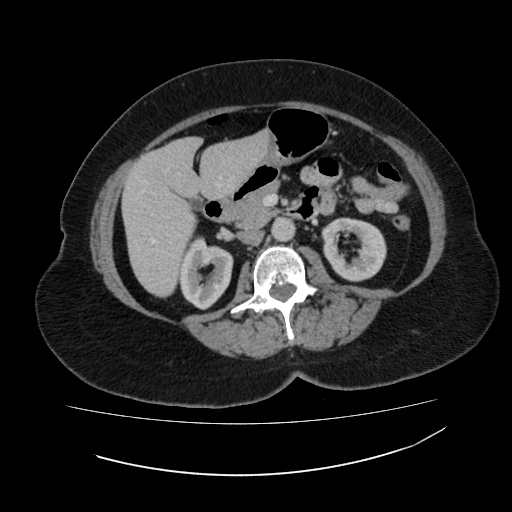 CT slice. {"kidney": ["<box>177,238,232,308</box>", "<box>322,218,385,281</box>"], "liver": ["<box>122,130,268,295</box>"]}